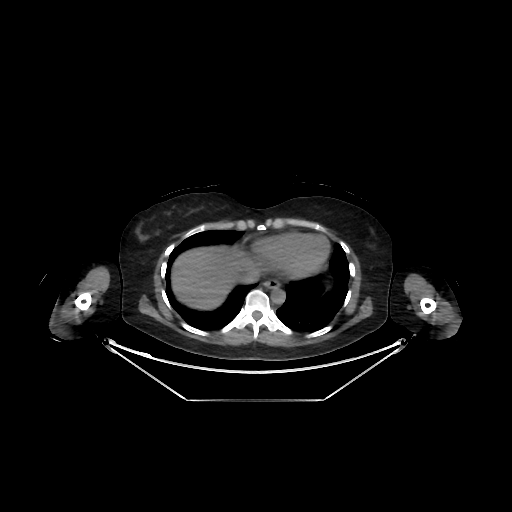

Image size 512x512, Computed tomography

Annotated regions:
- liver: 171:246:263:309